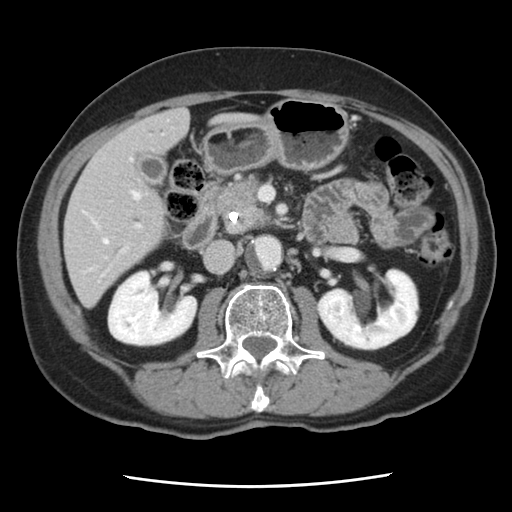
CT slice.
{"pancreas": ["[229,176,264,210]"], "pancreatic_tumor": ["[214,185,270,235]"]}